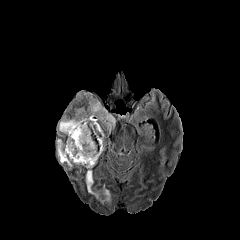
FLAIR magnetic resonance.
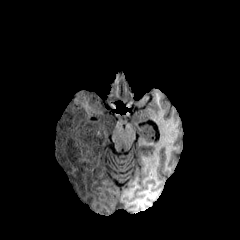
T1-weighted MR image of the same slice.
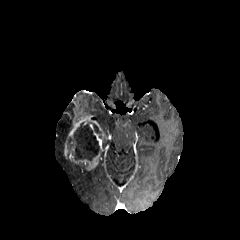
Post-contrast T1-weighted MR image.
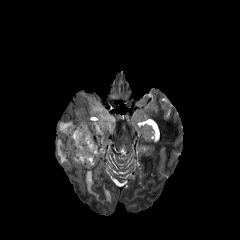
T2-weighted MR image of the same slice.
Image size 240x240
Non-enhancing tumor core at 62 102 75 141, 73 122 99 160.
Edema at 85 170 110 204, 56 115 68 136, 55 138 73 169, 87 97 116 131.
Enhancing tumor at 63 95 107 172.